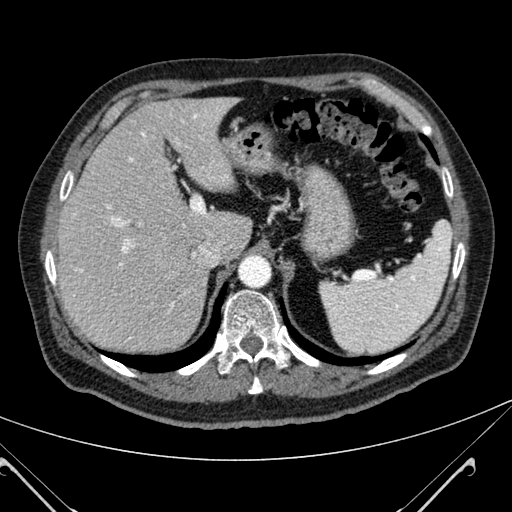

CT | 512x512

Liver — bbox(59, 96, 251, 354).